Field of view 500x500 mm, Slice 123 of 299, Computed tomography 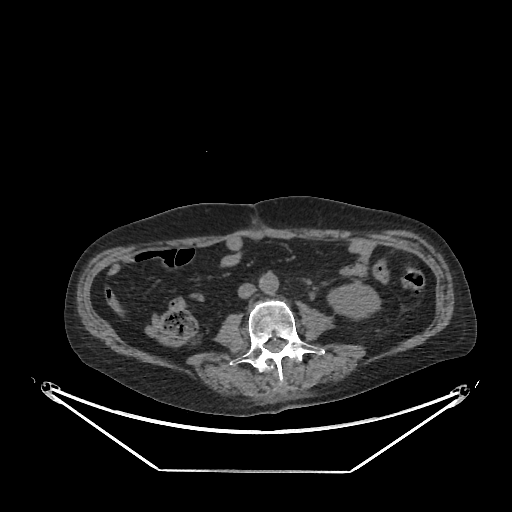

kidney:
  - x1=327, y1=280, x2=380, y2=319